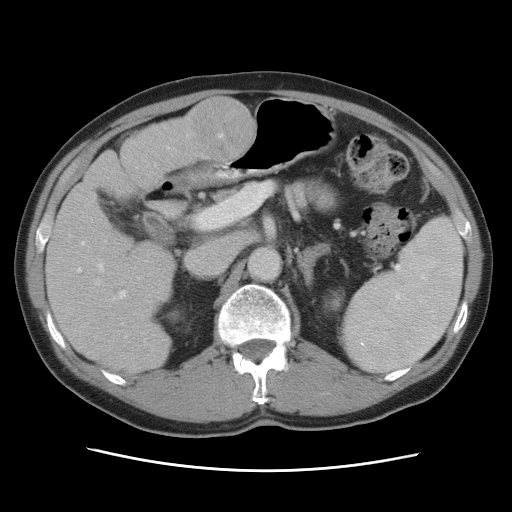 512x512; Abdomen; CT image

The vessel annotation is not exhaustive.
9 hepatic vessel regions are located at [81,242,84,245], [166,147,171,150], [125,336,126,337], [138,277,139,279], [111,291,125,301], [95,279,100,285], [97,263,103,272], [186,135,189,137], [77,268,80,272]. The liver tumor is at [191,98,250,158].